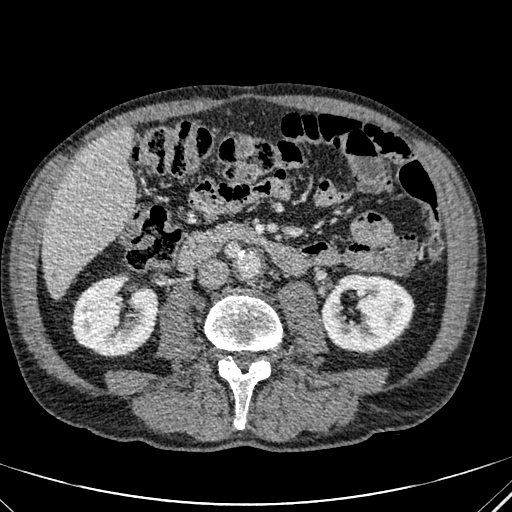 512x512; CT slice

<segmentation>
  <liver>[42,127,134,298]</liver>
  <kidney>[322,276,413,350], [73,277,156,354]</kidney>
</segmentation>